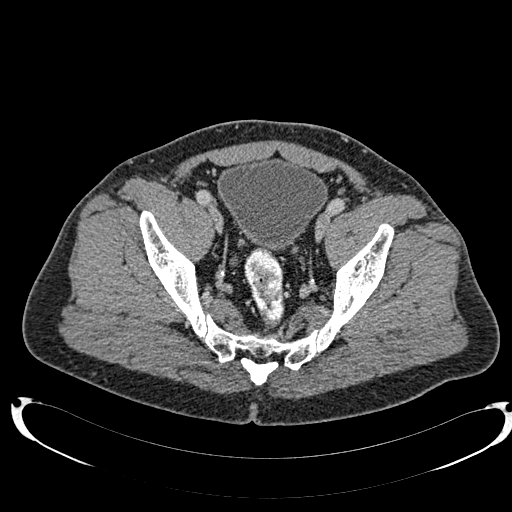
512x512 px; CT
urinary bladder: [219, 158, 327, 250]